Image width 240 mm. Head. Slice 76 of 155.
FLAIR MR image.
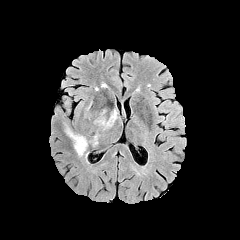
T1-weighted MR.
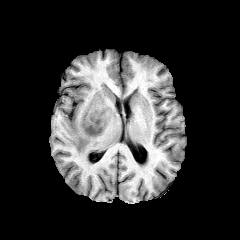
Post-contrast T1-weighted magnetic resonance.
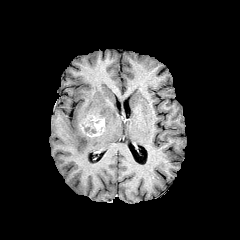
T2-weighted MRI.
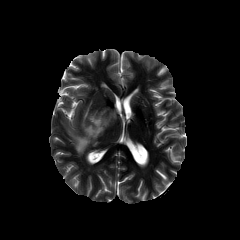
enhancing_tumor:
  - [83, 114, 105, 137]
edema:
  - [65, 124, 99, 157]
  - [100, 108, 119, 129]